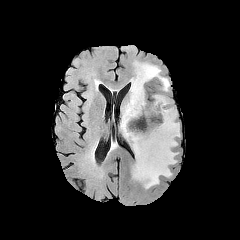
FLAIR MRI.
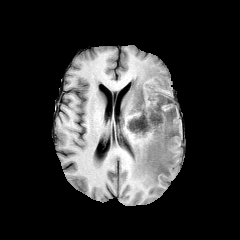
T1-weighted magnetic resonance.
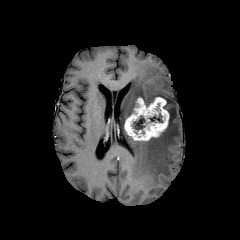
Post-contrast T1-weighted magnetic resonance.
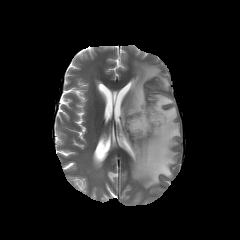
Same slice, T2-weighted MRI.
240x240 px
{
  "enhancing_tumor": [
    "124 97 169 140"
  ],
  "non-enhancing_tumor_core": [
    "122 94 144 129",
    "150 108 174 145",
    "132 114 162 134"
  ],
  "edema": [
    "166 100 173 109",
    "120 63 179 187"
  ]
}